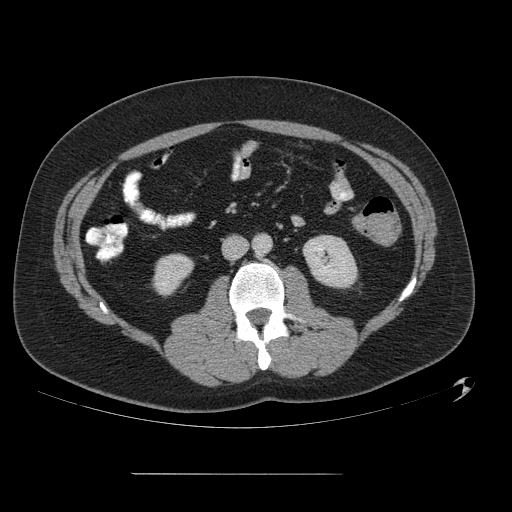
512x512 px, CT
{"colon_tumor": ["bbox=[353, 214, 397, 245]"]}